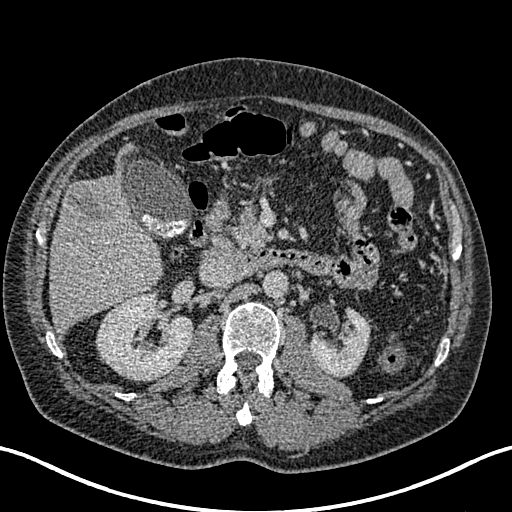 Computed tomography, Image size 512x512
kidney:
  - [x1=97, y1=294, x2=192, y2=379]
  - [x1=311, y1=310, x2=369, y2=376]
hepatic_lesion:
  - [x1=66, y1=182, x2=113, y2=223]
liver:
  - [x1=49, y1=142, x2=162, y2=334]